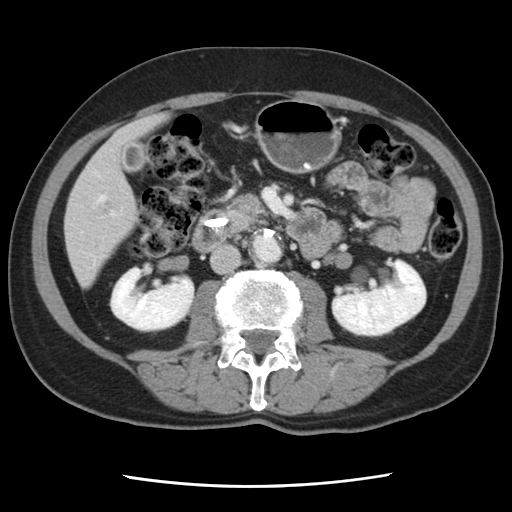
CT slice, Abdomen
pancreas: region(247, 212, 268, 231) | pancreatic tumor: region(227, 193, 266, 233)